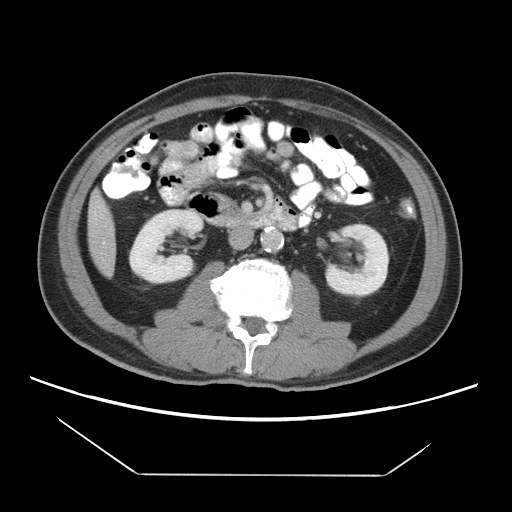

CT slice
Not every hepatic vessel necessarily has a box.
{
  "hepatic_vessel": [
    "[x1=98, y1=205, x2=101, y2=208]",
    "[x1=102, y1=241, x2=104, y2=244]",
    "[x1=94, y1=213, x2=97, y2=220]"
  ]
}